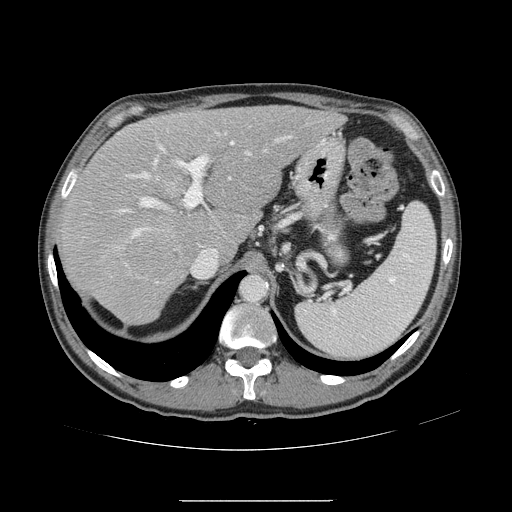

512x512 px; Abdomen; CT image

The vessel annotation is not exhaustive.
Largest 15 of 16 hepatic vessel regions — <bbox>275, 136, 291, 141</bbox>, <bbox>245, 152, 249, 155</bbox>, <bbox>153, 159, 157, 164</bbox>, <bbox>155, 281, 157, 282</bbox>, <bbox>179, 156, 206, 207</bbox>, <bbox>155, 176, 158, 179</bbox>, <bbox>132, 228, 150, 237</bbox>, <bbox>216, 133, 219, 134</bbox>, <bbox>118, 210, 127, 211</bbox>, <bbox>141, 198, 159, 205</bbox>, <bbox>115, 246, 123, 249</bbox>, <bbox>158, 144, 164, 151</bbox>, <bbox>264, 150, 266, 151</bbox>, <bbox>231, 141, 233, 144</bbox>, <bbox>126, 172, 148, 177</bbox>.
Liver tumor — <bbox>125, 240, 177, 277</bbox>.